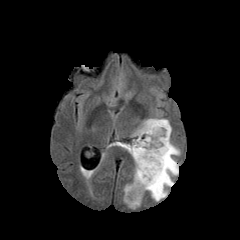
FLAIR MR.
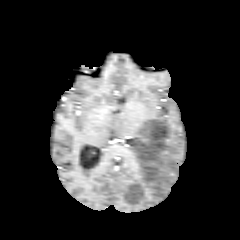
T1-weighted magnetic resonance.
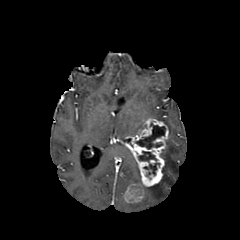
Post-contrast T1-weighted MR.
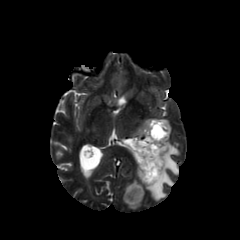
Same slice, T2-weighted MR.
Brain
The enhancing tumor is at box(122, 119, 169, 203). 5 edema regions are located at box(128, 202, 141, 209); box(107, 142, 131, 155); box(144, 138, 180, 201); box(133, 161, 139, 182); box(157, 118, 171, 134). 3 non-enhancing tumor core regions are bounded by box(136, 125, 165, 148); box(139, 152, 155, 161); box(144, 164, 156, 174).